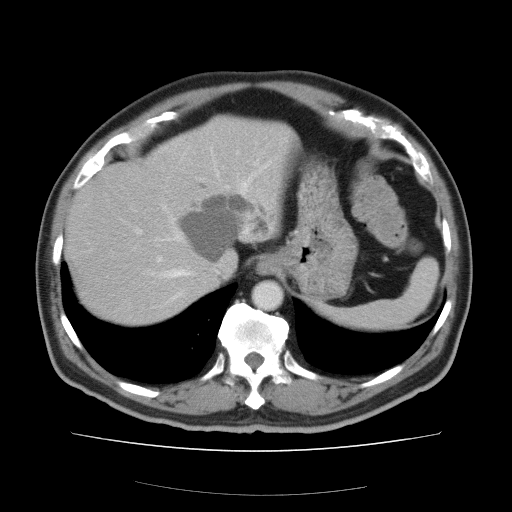
CT scan slice
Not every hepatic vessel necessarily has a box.
Hepatic vessel — (217,174,219,177), (177,268,189,275), (155,204,183,242).